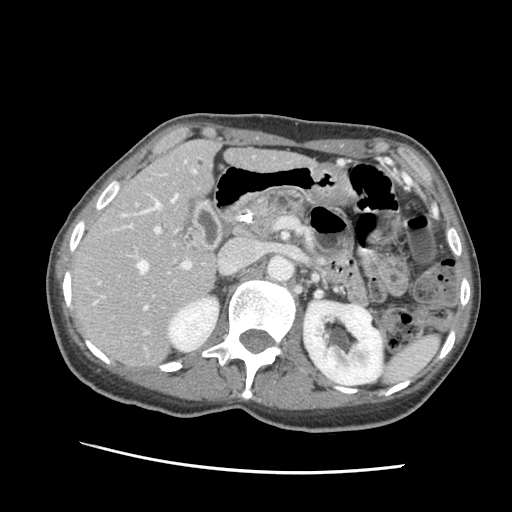
Abdomen | CT slice

The pancreas is bounded by 235,190,305,239.